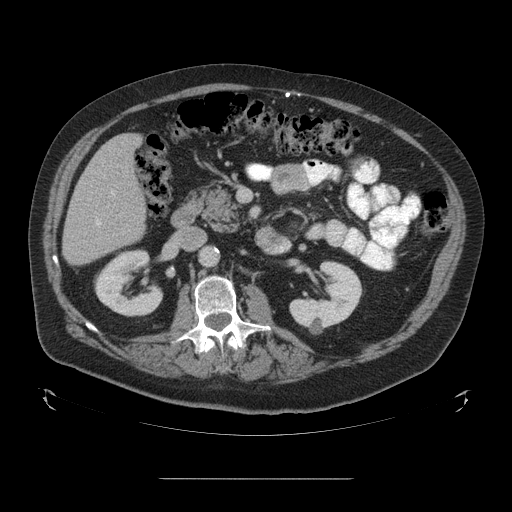

Liver | CT image | 512x512 px

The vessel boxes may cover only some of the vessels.
hepatic vessel: region(114, 203, 115, 204); region(122, 231, 123, 233); region(116, 215, 120, 217); region(95, 213, 101, 226); region(109, 189, 115, 196)